CT image, 512x512, Slice 80/148

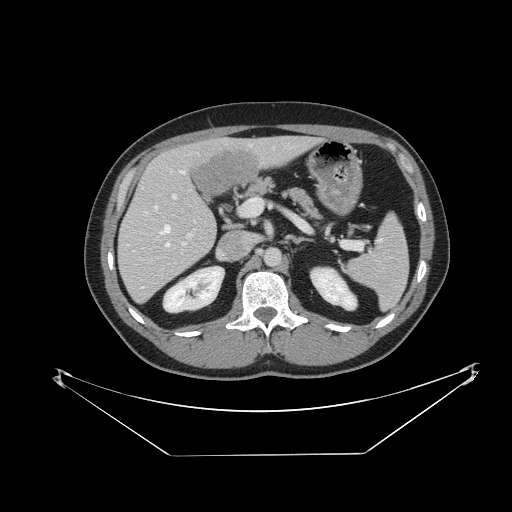 {"spleen": ["(left=347, top=214, right=407, bottom=309)"]}